512x512, CT image
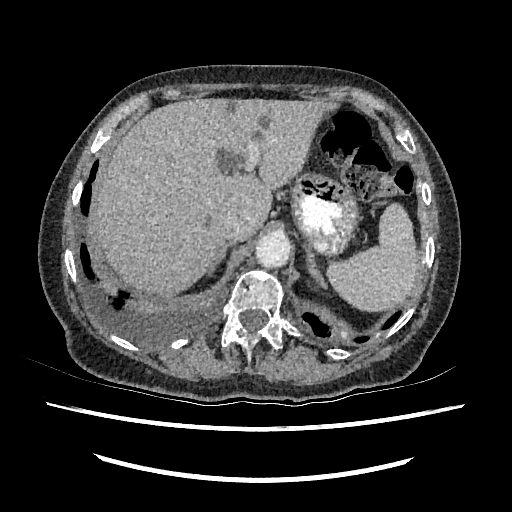
The liver appears at l=96, t=99, r=337, b=296. 5 liver lesion regions are bounded by l=251, t=131, r=260, b=141; l=203, t=216, r=210, b=227; l=218, t=150, r=243, b=175; l=228, t=101, r=235, b=111; l=259, t=116, r=268, b=127.